CT.

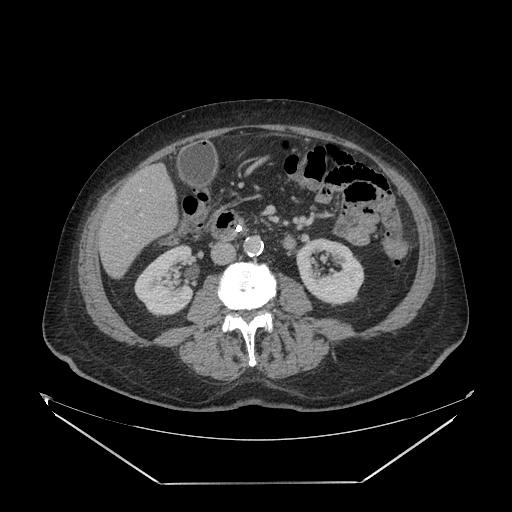

Findings:
- pancreas: bbox=[257, 218, 270, 226]